CT scan slice 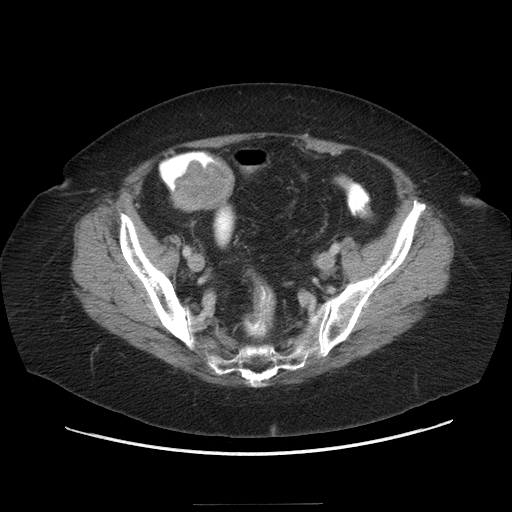 {"colon_tumor": ["<bbox>174, 155, 233, 209</bbox>"]}